Computed tomography. Slice index 23.
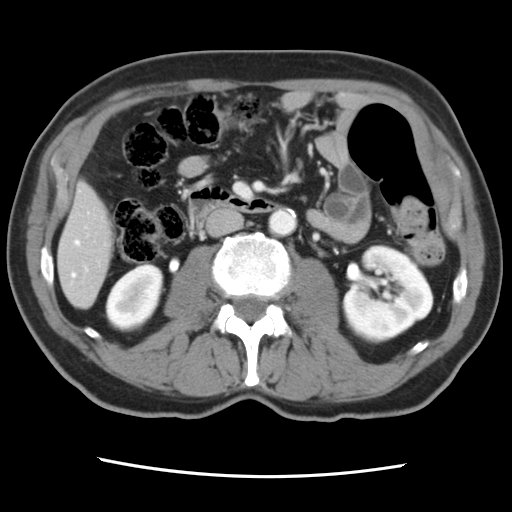
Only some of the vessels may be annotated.
hepatic vessel: <bbox>75, 240, 79, 244</bbox>, <bbox>85, 267, 87, 269</bbox>, <bbox>72, 273, 75, 276</bbox>